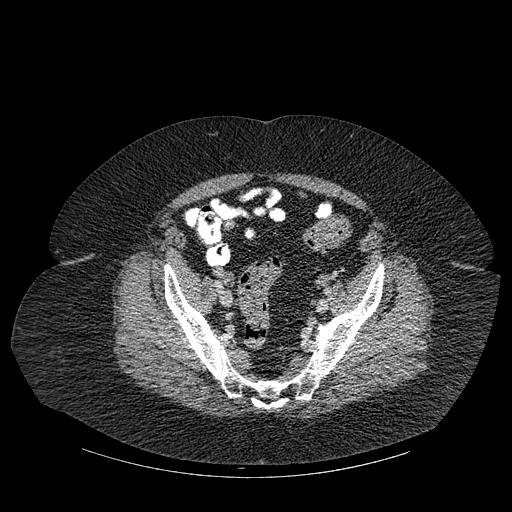
Computed tomography
bone:
  - rect(220, 246, 229, 262)
  - rect(164, 263, 384, 408)